CT image. Slice index 491. 512x512.
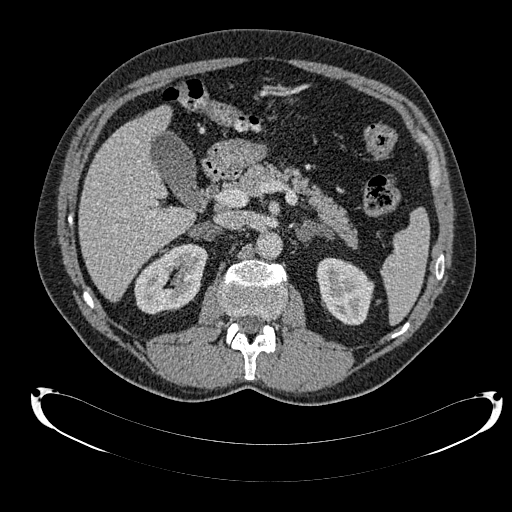
The liver is at <box>79,107,194,301</box>. 2 kidney regions are located at <box>135,244,206,313</box>, <box>317,258,373,324</box>.